FLAIR MR.
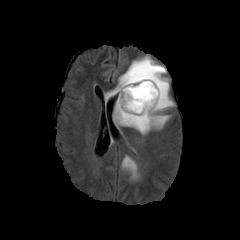
T1-weighted magnetic resonance.
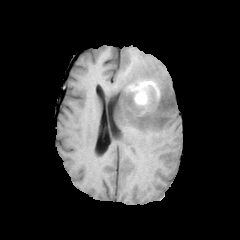
Post-contrast T1-weighted MR.
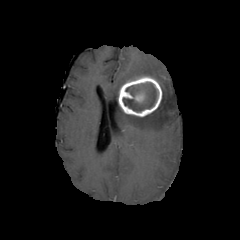
T2-weighted MR.
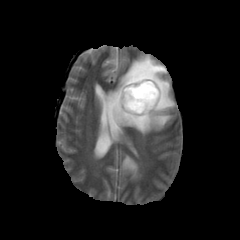
Head
Findings:
• enhancing tumor: x1=118 y1=76 x2=162 y2=116
• non-enhancing tumor core: x1=123 y1=83 x2=156 y2=111, x1=156 y1=83 x2=164 y2=110
• edema: x1=122 y1=156 x2=136 y2=173, x1=113 y1=56 x2=174 y2=134